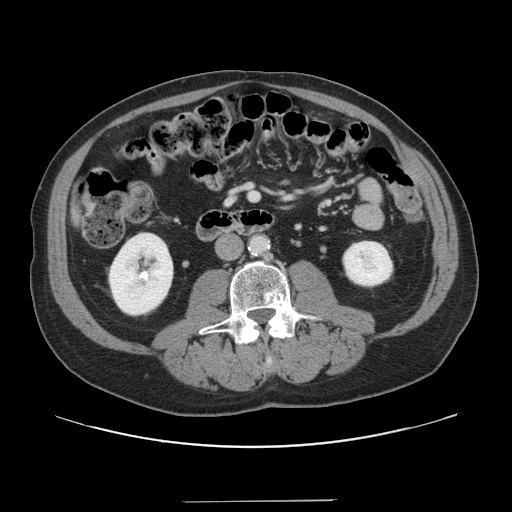 CT image, Liver
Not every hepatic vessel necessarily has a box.
The hepatic vessel appears at left=250, top=193, right=257, bottom=199.